FLAIR MR.
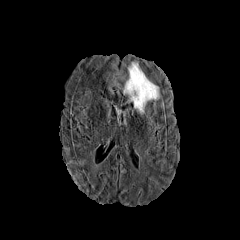
T1-weighted MR image.
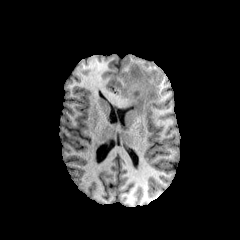
Post-contrast T1-weighted MR.
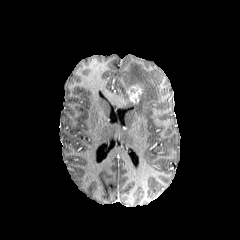
T2-weighted MRI.
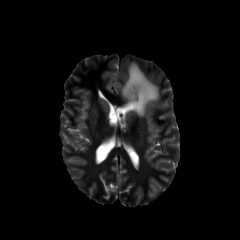
Brain
enhancing_tumor:
  - <bbox>126, 84, 142, 104</bbox>
edema:
  - <bbox>126, 63, 159, 115</bbox>